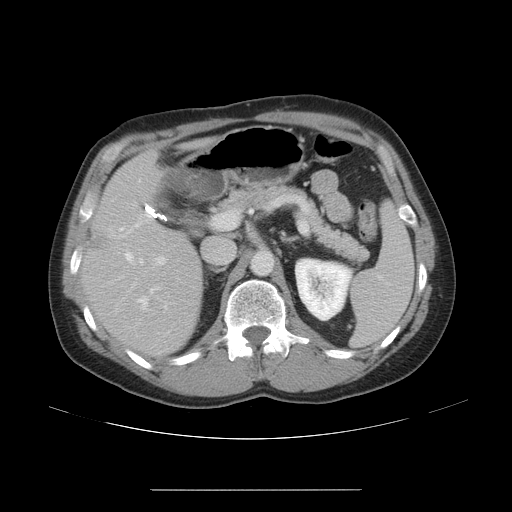
Computed tomography | Liver
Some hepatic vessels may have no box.
The liver tumor is bounded by (93, 237, 104, 249). 9 hepatic vessel regions are bounded by (156, 257, 165, 263), (133, 283, 134, 286), (134, 222, 141, 227), (140, 259, 142, 263), (150, 289, 153, 292), (138, 296, 147, 309), (120, 228, 123, 230), (146, 214, 149, 222), (125, 253, 134, 263).